Abdomen. Slice 556/683. Computed tomography. 512x512.
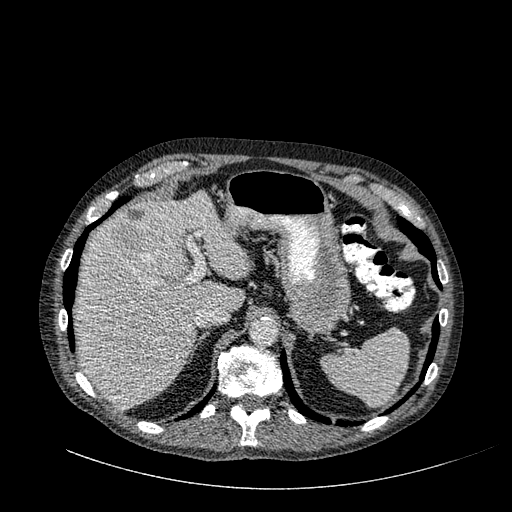 2 focal liver lesion regions appear at bbox=[115, 224, 143, 251]; bbox=[128, 209, 143, 219]. The liver is at bbox=[75, 190, 248, 409].